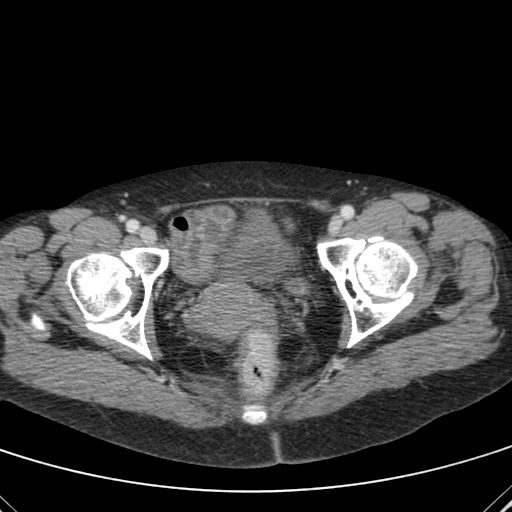

Computed tomography | 512x512 px
Urinary bladder: bounding box <bbox>211, 208, 296, 285</bbox>.